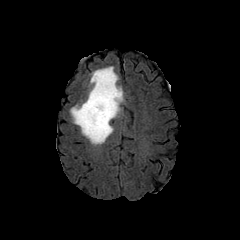
FLAIR MR.
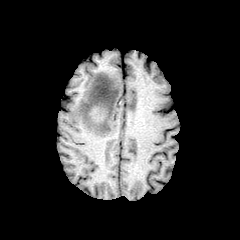
Same slice, T1-weighted MR.
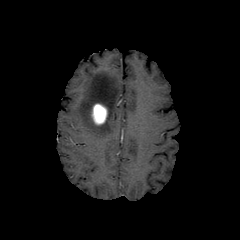
Same slice, post-contrast T1-weighted magnetic resonance.
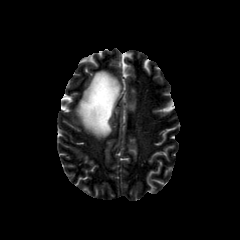
T2-weighted MR.
240x240
Segmented structures:
• edema: 69, 66, 123, 144
• enhancing tumor: 91, 103, 107, 124